Head | Slice 108 of 155
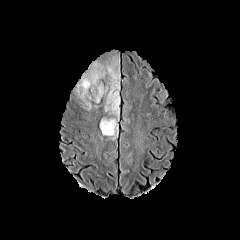
FLAIR magnetic resonance.
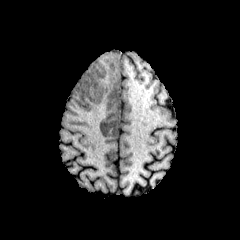
Same slice, T1-weighted magnetic resonance.
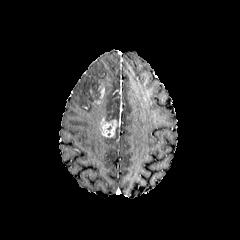
Post-contrast T1-weighted MR image.
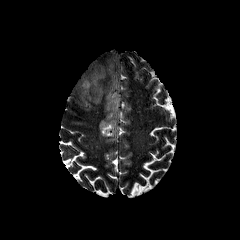
T2-weighted MR.
enhancing tumor: box=[99, 118, 117, 137]; box=[98, 86, 104, 99] | edema: box=[75, 66, 105, 99]; box=[105, 64, 120, 120]